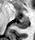
MR image | Medial temporal lobe

anterior_hippocampus:
  - <box>22,17,28,19</box>
posterior_hippocampus:
  - <box>14,20,28,29</box>